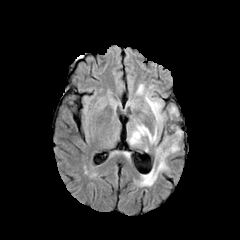
FLAIR MR image.
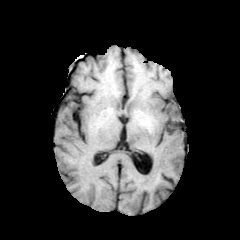
T1-weighted MRI.
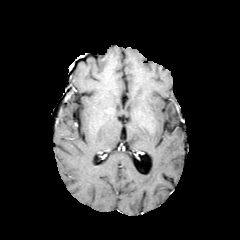
Same slice, post-contrast T1-weighted MR image.
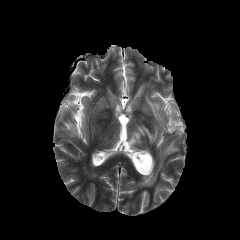
T2-weighted MRI of the same slice.
Image size 240x240
3 edema regions are located at [x1=138, y1=127, x2=181, y2=186], [x1=126, y1=92, x2=178, y2=151], [x1=136, y1=84, x2=144, y2=95].